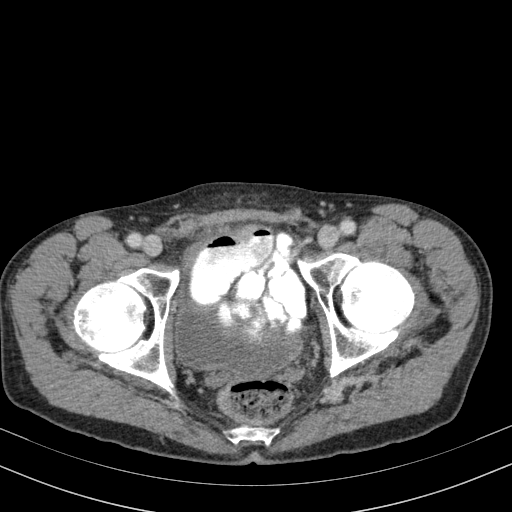 Pelvis. CT scan slice. The urinary bladder lies within <box>171,296,299,377</box>.